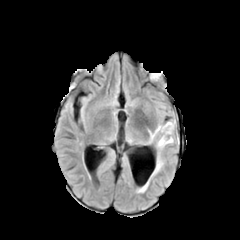
FLAIR MR.
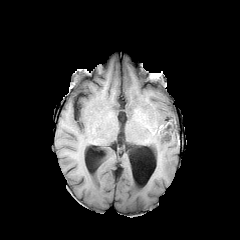
T1-weighted MR image.
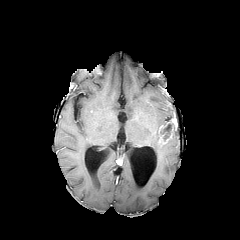
Post-contrast T1-weighted magnetic resonance.
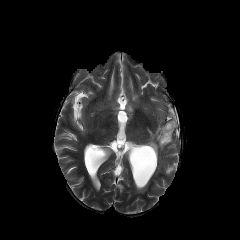
Same slice, T2-weighted magnetic resonance.
Brain.
Non-enhancing tumor core at (x1=158, y1=120, x2=175, y2=133).
Edema at (x1=148, y1=123, x2=173, y2=174).
Enhancing tumor at (x1=159, y1=134, x2=171, y2=145).